512x512 px | CT slice | Field of view 387 mm wide, 0.80 mm slice spacing
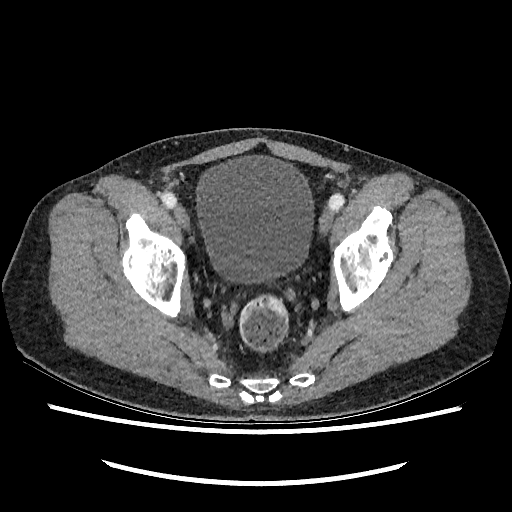
Urinary bladder at x1=195 y1=155 x2=314 y2=284.